Brain; Slice index 92
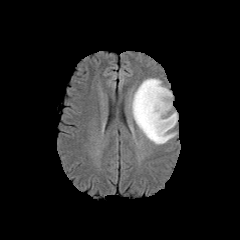
FLAIR MRI.
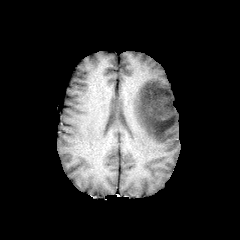
T1-weighted magnetic resonance.
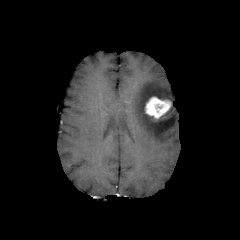
Post-contrast T1-weighted magnetic resonance.
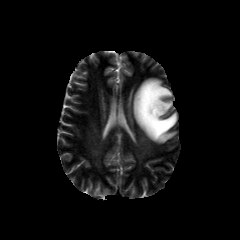
Same slice, T2-weighted MR image.
enhancing_tumor:
  - {"x1": 145, "y1": 96, "x2": 172, "y2": 120}
edema:
  - {"x1": 131, "y1": 78, "x2": 177, "y2": 144}